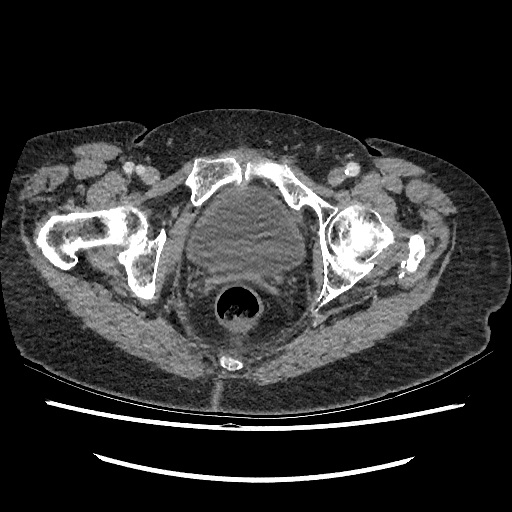 CT

Urinary bladder: bounding box region(183, 184, 305, 286).